Liver; CT slice; Slice index 55
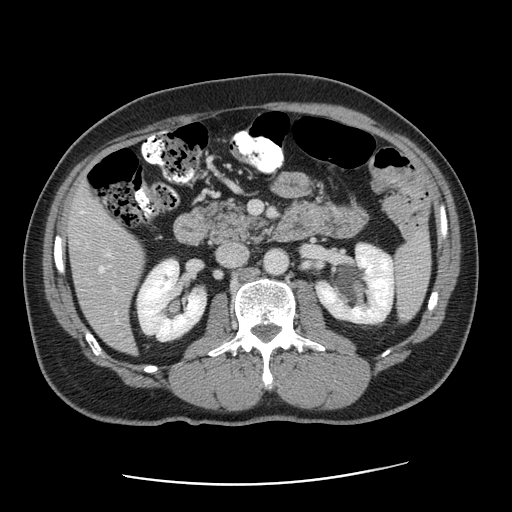
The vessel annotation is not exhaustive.
hepatic_vessel:
  - bbox(100, 267, 104, 271)
  - bbox(80, 211, 82, 212)